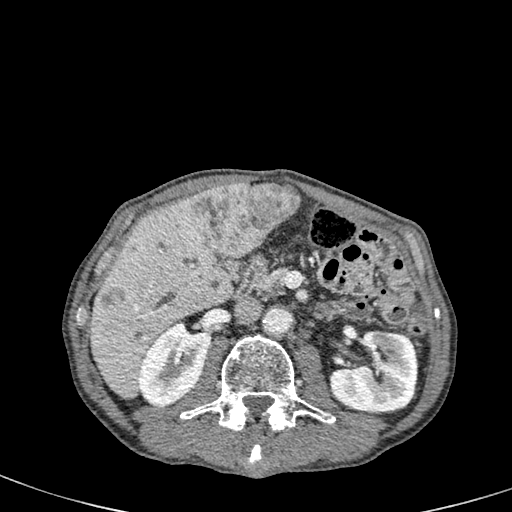

Liver | CT scan slice
Kidney = region(331, 327, 416, 411); region(138, 319, 210, 406).
Hepatic lesion = region(101, 289, 124, 307); region(195, 183, 298, 257).
Liver = region(283, 186, 297, 195); region(90, 196, 233, 398).